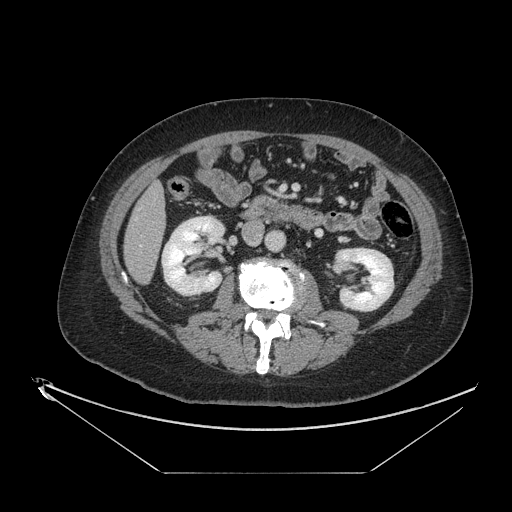 Image size 512x512. Abdomen. CT image. Segmented structures:
* pancreas: box=[256, 197, 274, 210]